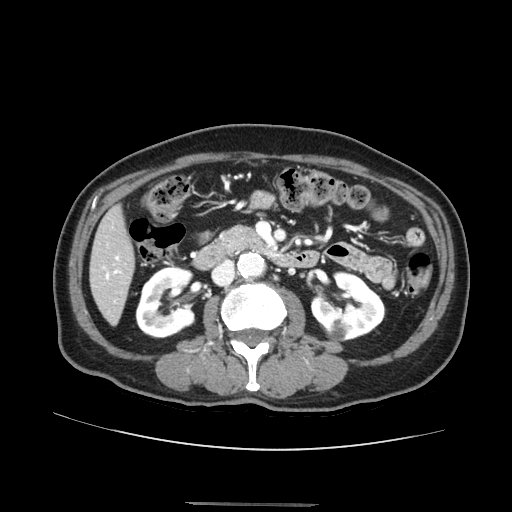
Image size 512x512, CT slice
Pancreas = <box>231,228,258,244</box>.